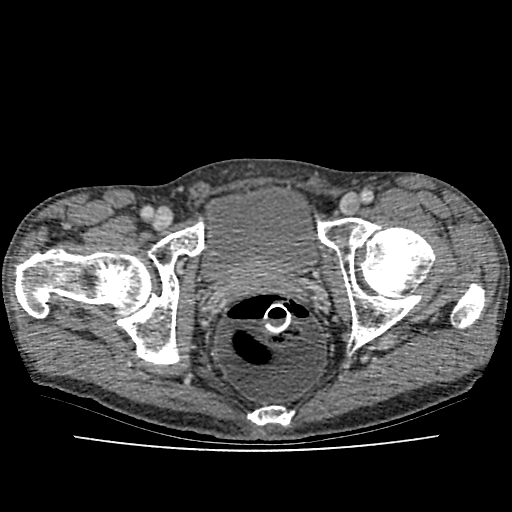

512x512 px | CT slice

{"urinary_bladder": ["region(195, 185, 315, 281)"]}